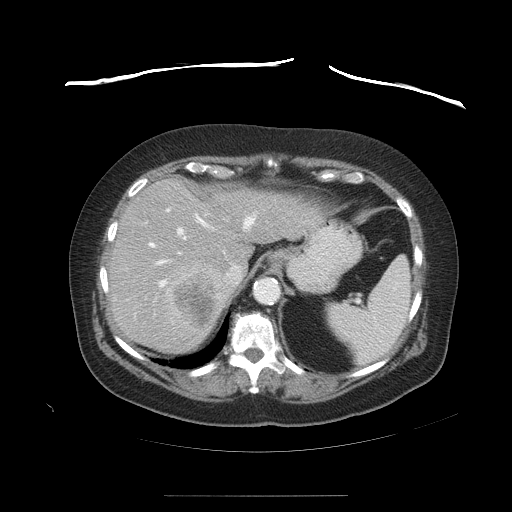 CT slice

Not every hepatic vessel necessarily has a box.
hepatic vessel: [156,260,165,265], [166,208,169,211], [158,280,166,286], [219,294,219,297], [178,252,180,254], [177,228,185,239], [204,214,208,215], [194,214,207,226], [227,264,243,282], [211,228,212,230], [148,243,154,247], [243,215,254,230] | liver tumor: [170,270,219,333]